512x512 px. CT scan slice.
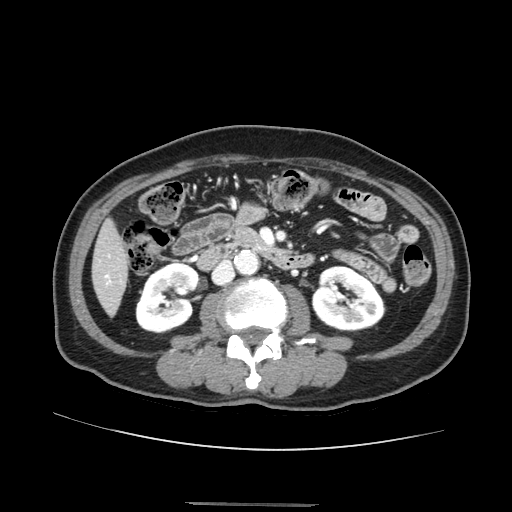

Pancreas = bbox=[240, 230, 252, 238].